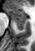 MRI slice, 35x51

The posterior hippocampus lies within <box>13,20,25,30</box>. The anterior hippocampus is bounded by <box>7,9,25,19</box>.